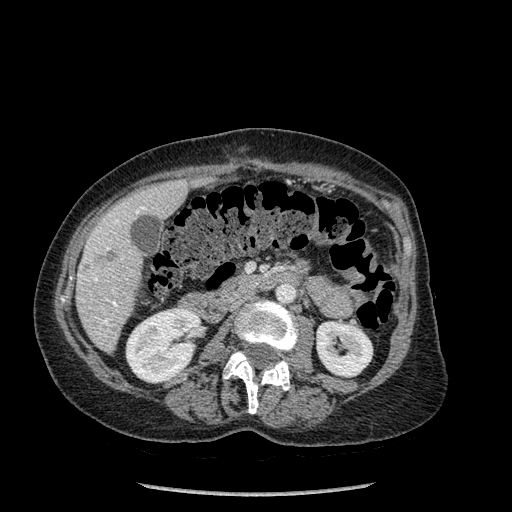

CT scan slice; Liver

{"bone": ["223, 351, 289, 413", "234, 300, 298, 353"], "kidney": ["317, 322, 372, 376", "126, 309, 199, 382"], "liver": ["76, 178, 207, 350"], "liver_lesion": ["99, 251, 117, 260"]}